Slice index 99
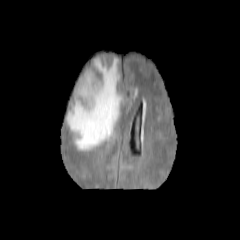
FLAIR MRI.
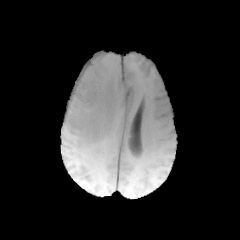
T1-weighted magnetic resonance of the same slice.
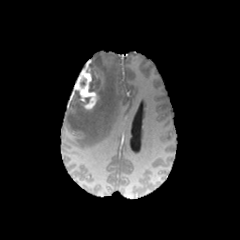
Post-contrast T1-weighted MR of the same slice.
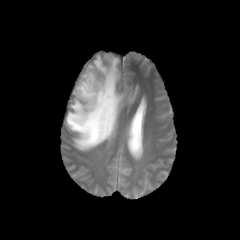
T2-weighted MRI.
Enhancing tumor = region(72, 59, 98, 109).
Edema = region(65, 55, 127, 151).
Non-enhancing tumor core = region(74, 91, 90, 108); region(88, 56, 105, 99).